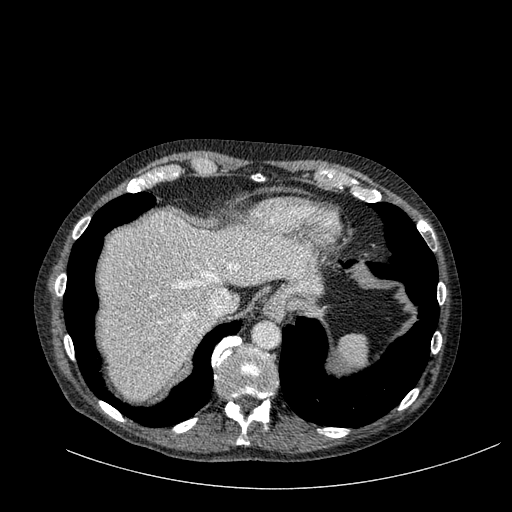
CT image | Image size 512x512
Liver: rect(98, 211, 314, 399).